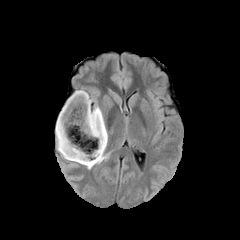
FLAIR magnetic resonance.
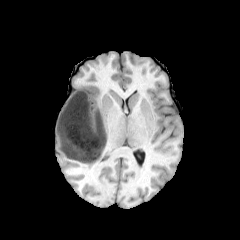
T1-weighted MR image of the same slice.
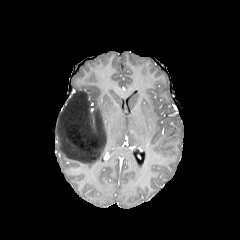
Post-contrast T1-weighted MRI.
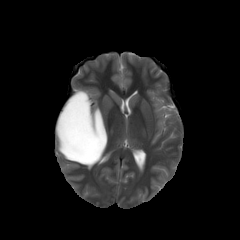
Same slice, T2-weighted MR.
240x240.
edema:
  - (76, 90, 107, 147)
  - (55, 120, 103, 169)
non-enhancing_tumor_core:
  - (57, 91, 106, 162)